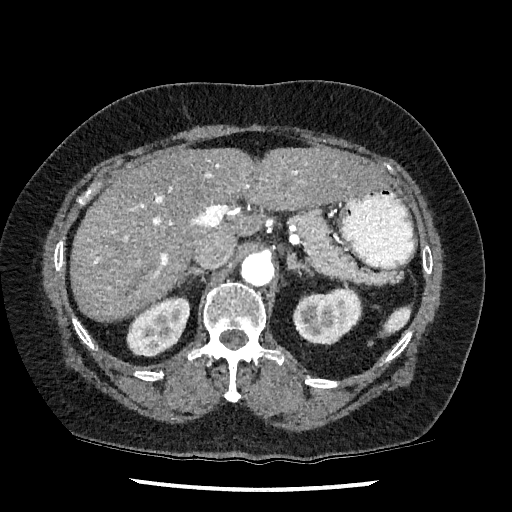
Abdomen. 512x512. CT. Kidney at rect(294, 289, 360, 343); rect(127, 298, 189, 355).
Liver at rect(70, 148, 384, 320).